Field of view 38 mm wide, 1.00 mm slice spacing; 38x52 px; MR; Hippocampus 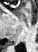 <segmentation>
  <posterior_hippocampus>region(7, 43, 16, 45)</posterior_hippocampus>
</segmentation>